Image size 512x512 | Field of view 380x380 mm | CT slice
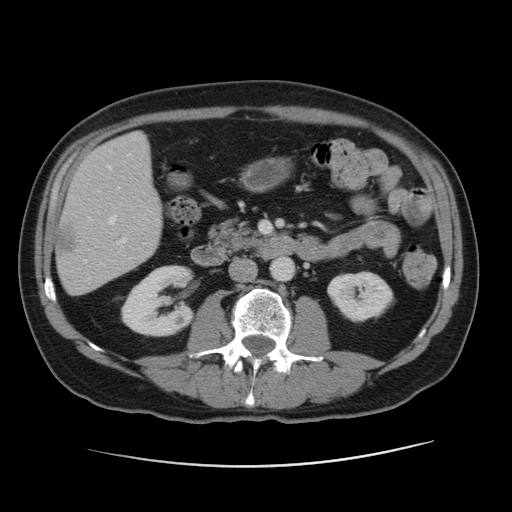

Kidney at left=327, top=271, right=393, bottom=322; left=123, top=266, right=192, bottom=335.
Liver at left=57, top=138, right=157, bottom=292.
Hepatic lesion at left=56, top=226, right=77, bottom=251.